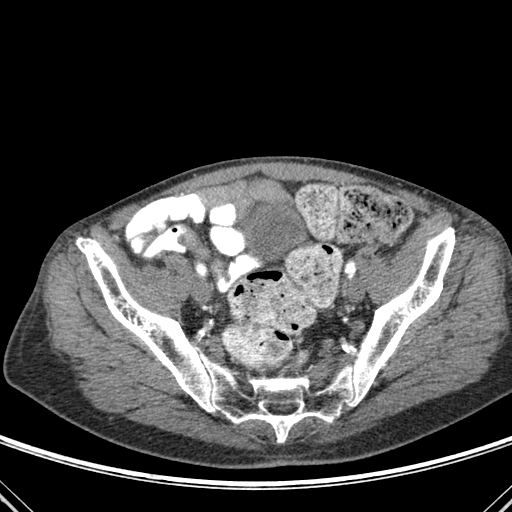

512x512 px | CT scan slice
bone:
  - box(76, 227, 455, 442)